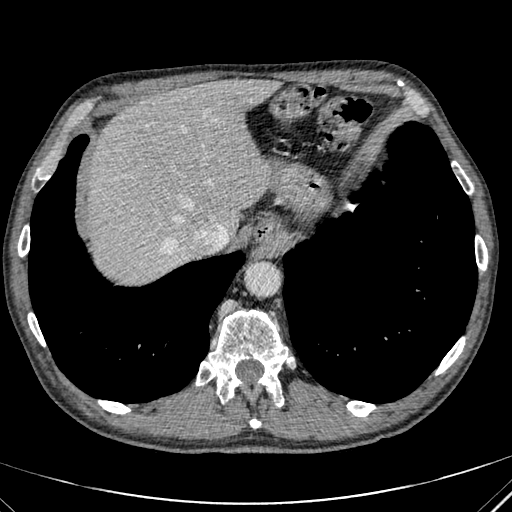
Computed tomography. Abdomen. The liver is located at (88, 79, 279, 283).